Slice index 119, Image width 335 mm, CT image
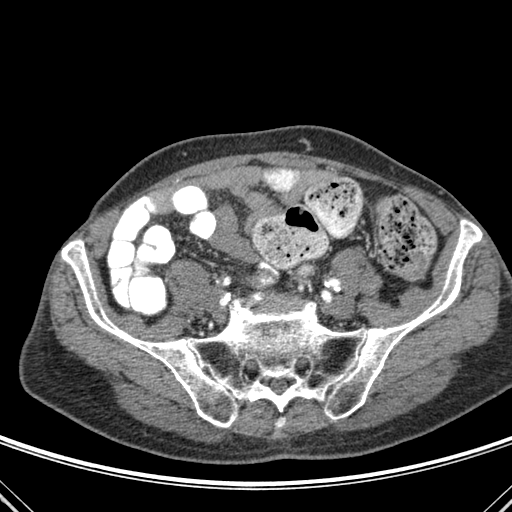

Bone: left=61, top=219, right=482, bottom=427; left=276, top=417, right=284, bottom=427.